Slice 33 of 47 | CT image
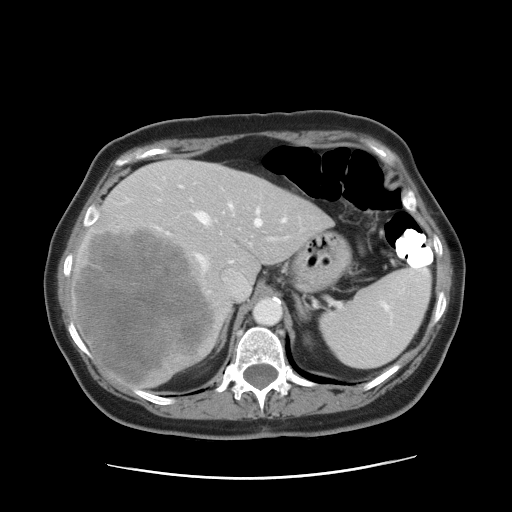
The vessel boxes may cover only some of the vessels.
{"liver_tumor": ["bbox=[73, 226, 217, 382]"], "hepatic_vessel": ["bbox=[180, 186, 182, 187]", "bbox=[254, 209, 261, 226]", "bbox=[197, 255, 210, 272]", "bbox=[194, 212, 215, 224]", "bbox=[229, 203, 234, 214]", "bbox=[156, 227, 160, 230]", "bbox=[224, 260, 250, 298]", "bbox=[269, 237, 274, 240]", "bbox=[249, 242, 252, 245]", "bbox=[282, 218, 285, 222]", "bbox=[166, 232, 169, 234]"]}